CT | 512x512 px | Image width 439 mm

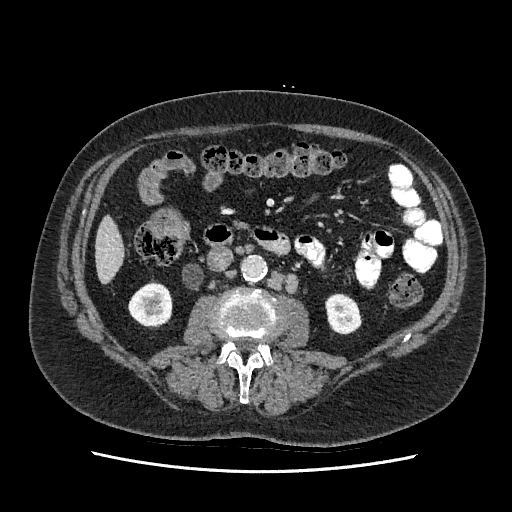

The liver appears at [95, 216, 123, 284]. 2 kidney regions are bounded by [326, 295, 360, 333], [129, 284, 171, 325].